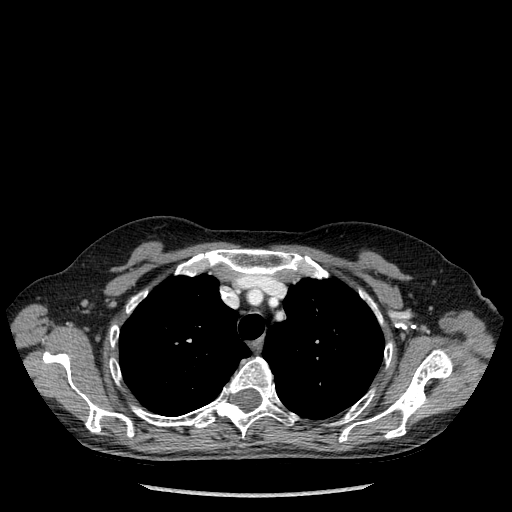 512x512. CT slice.
9 bone regions are bounded by l=331, t=346, r=466, b=442; l=175, t=249, r=328, b=278; l=359, t=290, r=382, b=323; l=109, t=358, r=121, b=384; l=126, t=290, r=147, b=313; l=132, t=357, r=298, b=437; l=109, t=325, r=118, b=347; l=384, t=342, r=392, b=366; l=42, t=351, r=134, b=437. 2 lung regions are located at l=119, t=274, r=264, b=416; l=262, t=278, r=384, b=419.